Slice 18/47, 512x512 px, CT slice, Liver 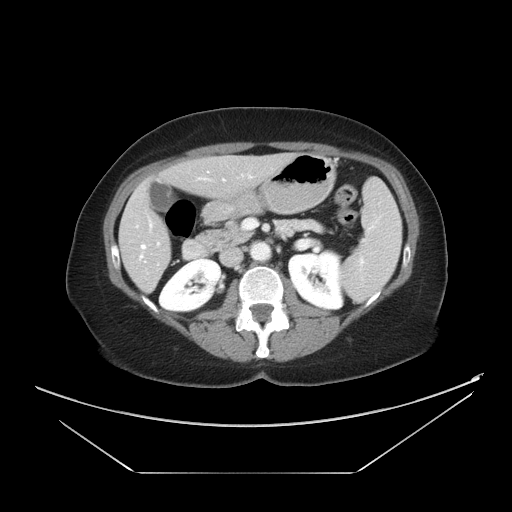
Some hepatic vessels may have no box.
hepatic_vessel:
  - l=198, t=177, r=207, b=179
  - l=242, t=174, r=244, b=176
  - l=140, t=255, r=142, b=259
  - l=157, t=243, r=159, b=245
  - l=222, t=179, r=224, b=180
  - l=247, t=175, r=252, b=178
  - l=136, t=226, r=137, b=227
  - l=149, t=219, r=152, b=226
  - l=141, t=245, r=145, b=248